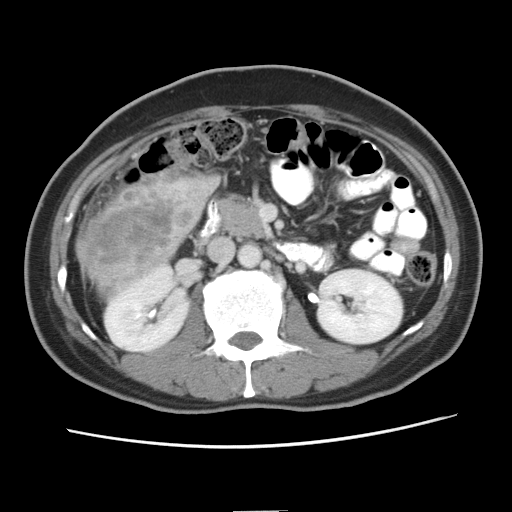
Abdomen. Computed tomography. Image size 512x512.

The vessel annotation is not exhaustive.
The liver tumor is bounded by (77,171,198,285).